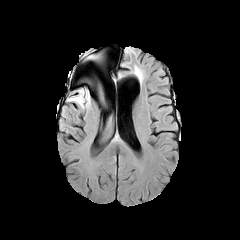
FLAIR MR.
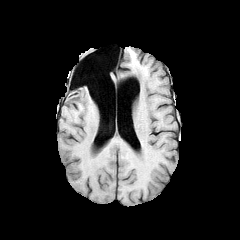
T1-weighted magnetic resonance of the same slice.
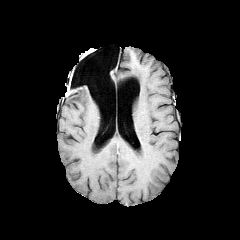
Same slice, post-contrast T1-weighted MRI.
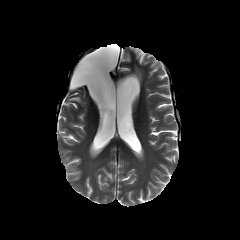
T2-weighted MRI.
edema:
  - l=68, t=90, r=90, b=109